T2-weighted magnetic resonance.
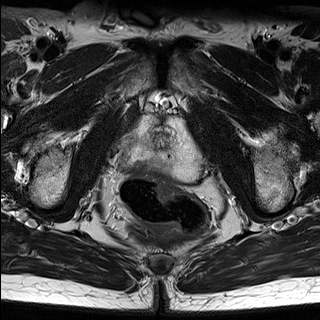
ADC MRI.
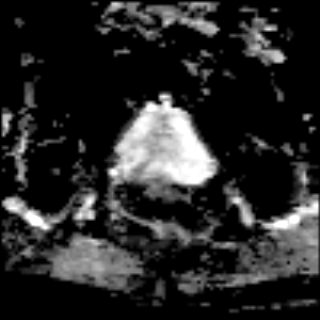
Prostate
Prostate transition zone at l=149, t=117, r=175, b=150.
Prostate peripheral zone at l=118, t=115, r=202, b=183.